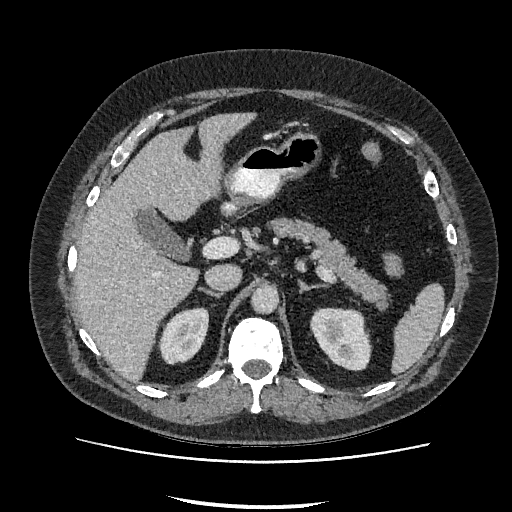
Image size 512x512, CT slice
{
  "kidney": [
    "<box>312,309,369,369</box>",
    "<box>161,309,207,362</box>"
  ],
  "liver": [
    "<box>76,113,255,381</box>"
  ]
}